Field of view 376 mm wide, 2.50 mm slice spacing | Abdomen | CT image
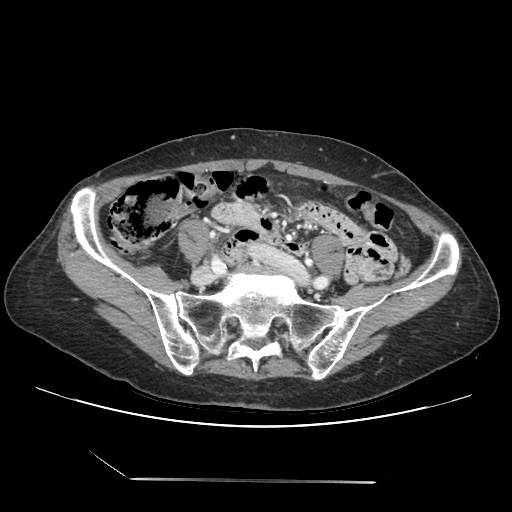 <segmentation>
  <pancreas>box(210, 202, 257, 226)</pancreas>
</segmentation>